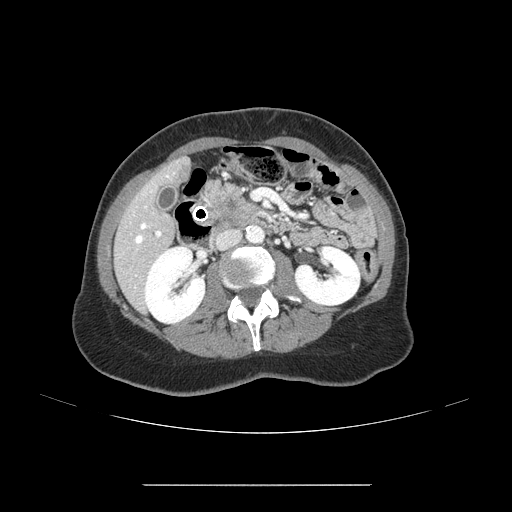 CT slice.
{"pancreas": ["x1=205 y1=181 x2=255 y2=231"], "pancreatic_tumor": ["x1=212 y1=192 x2=239 y2=221"]}